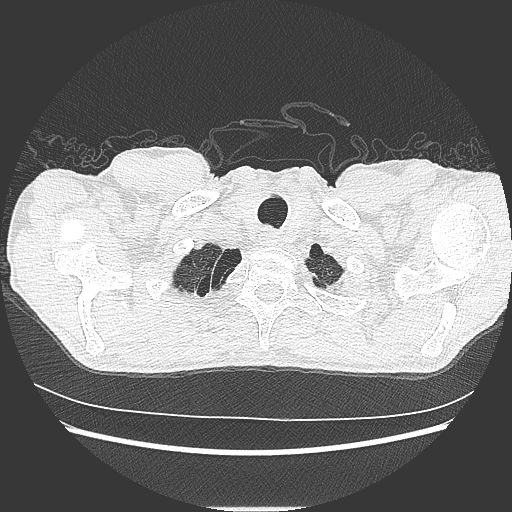
Lung | CT slice

Lung tumor: bounding box x1=189, y1=286, x2=217, y2=298.